CT image, Slice 77 of 260, Abdomen
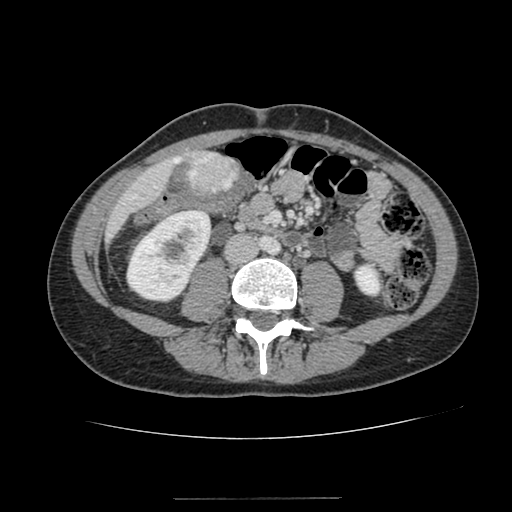
2 kidney regions are located at box(356, 266, 378, 293); box(127, 211, 209, 299). The hepatic lesion appears at box(189, 152, 236, 191). The liver is bounded by box(104, 149, 206, 245).